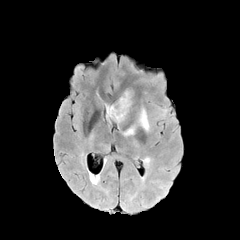
FLAIR magnetic resonance.
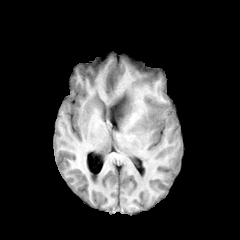
Same slice, T1-weighted MRI.
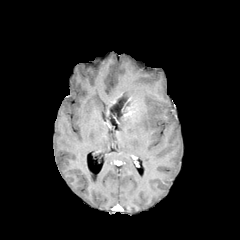
Post-contrast T1-weighted MR.
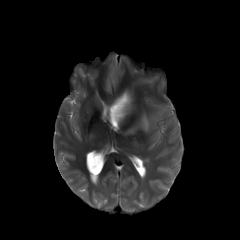
T2-weighted magnetic resonance.
Enhancing tumor at [124,107,132,116].
Edema at [105,104,113,120], [124,109,150,135], [115,116,125,123].
Non-enhancing tumor core at [110,99,128,115].